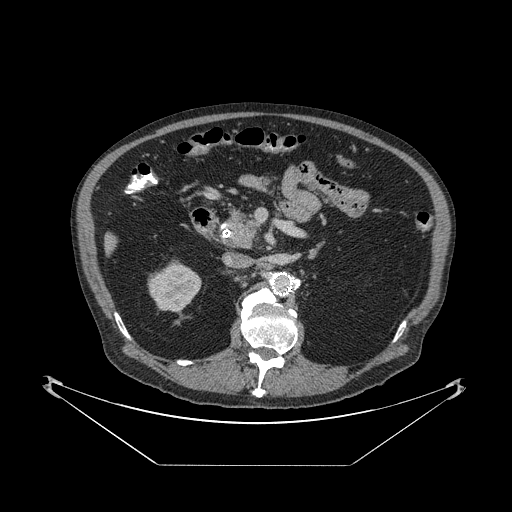 512x512 px; CT
Segmented structures:
- pancreas: l=223, t=210, r=259, b=248